CT image; Slice 488/826; 512x512
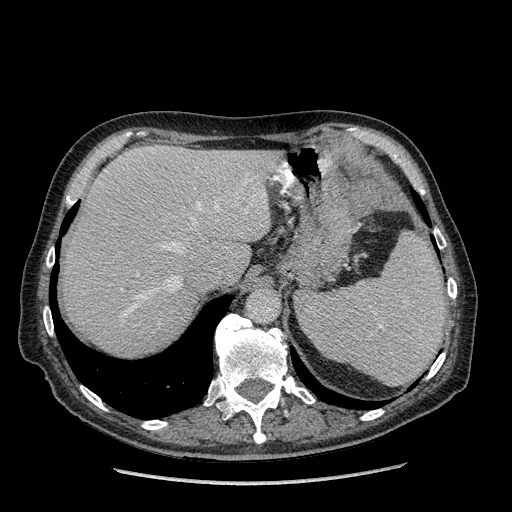
<segmentation>
  <liver>l=63, t=145, r=278, b=358</liver>
</segmentation>